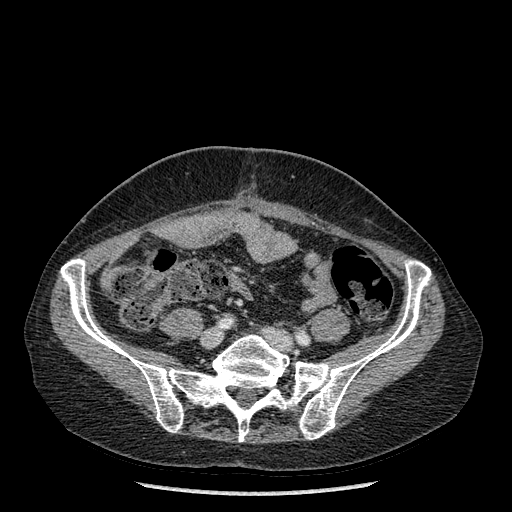

Computed tomography

The bone is located at rect(60, 258, 431, 442).